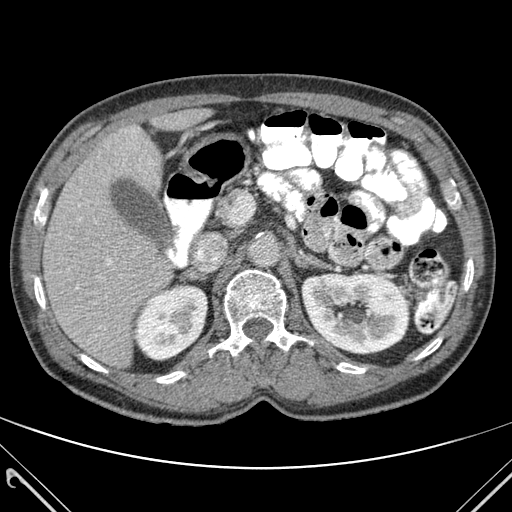
Liver. 512x512. CT scan slice. Kidney: 136:287:206:358, 303:274:407:352.
Liver: 43:126:170:368, 155:109:208:130.
Bone: 337:362:365:373, 416:338:441:359, 464:260:473:290, 209:270:306:355, 81:355:106:372, 157:371:184:383, 34:187:47:228, 449:191:459:203, 35:277:44:308.